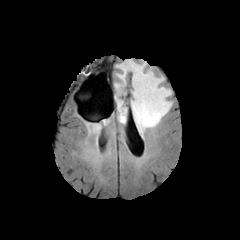
FLAIR magnetic resonance.
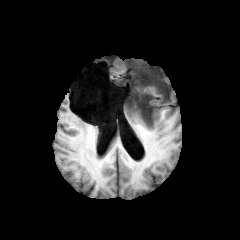
T1-weighted magnetic resonance.
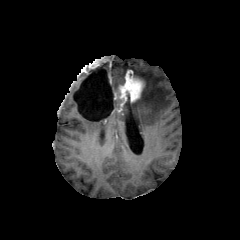
Same slice, post-contrast T1-weighted MRI.
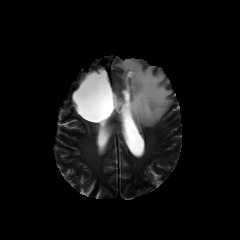
T2-weighted magnetic resonance.
240x240; Brain
The enhancing tumor lies within 116:70:144:112. The edema is located at 116:59:172:138. 3 non-enhancing tumor core regions appear at 114:92:119:110, 134:72:147:88, 121:92:135:113.